512x512 px, CT
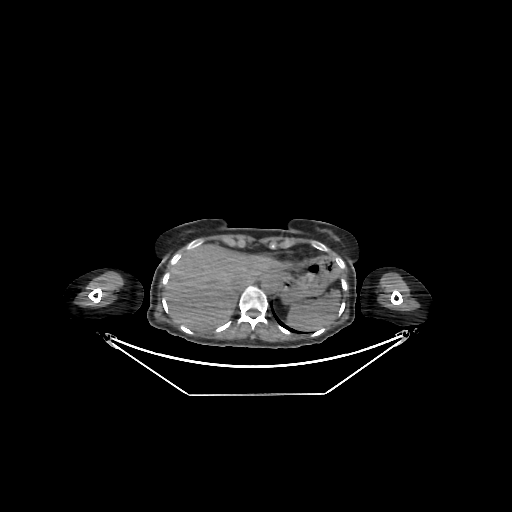
Liver at box(164, 245, 282, 330).